Slice 610/630 | CT image
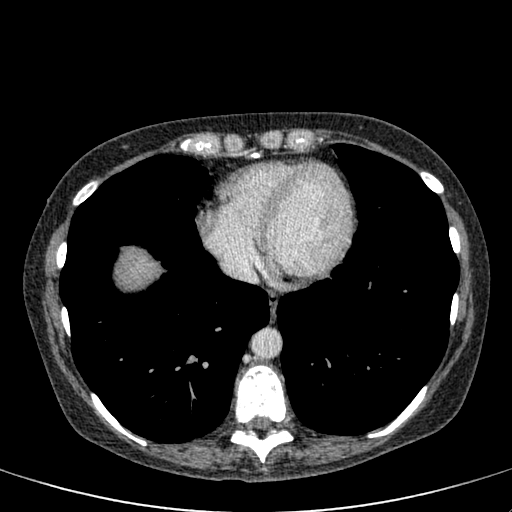 liver:
  - rect(116, 249, 159, 288)